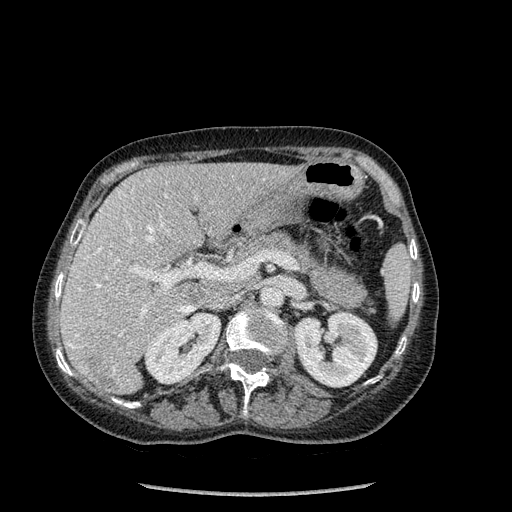

512x512 px; CT slice

10 bone regions appear at box(409, 239, 417, 259); box(395, 336, 406, 355); box(412, 282, 419, 302); box(70, 230, 80, 245); box(218, 360, 274, 415); box(365, 376, 379, 384); box(112, 397, 140, 408); box(54, 272, 63, 299); box(56, 348, 72, 375); box(226, 307, 287, 357). 2 kidney regions are located at box(145, 313, 220, 383); box(294, 313, 376, 386). 2 focal liver lesion regions are located at box(87, 355, 115, 388); box(183, 287, 205, 306). The liver lies within box(60, 162, 301, 394).